Abdomen | CT slice

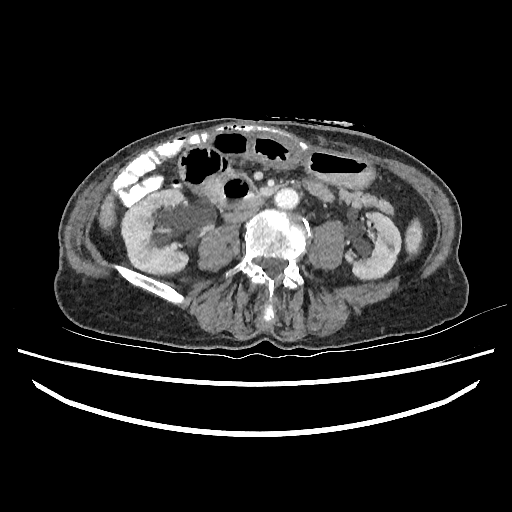 2 kidney regions appear at bbox(353, 213, 400, 278); bbox(122, 190, 188, 273). The liver is bounded by bbox(99, 195, 115, 229).